Brain
FLAIR MRI.
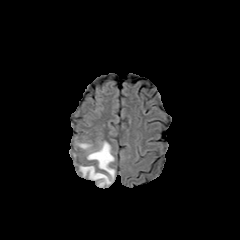
T1-weighted MR.
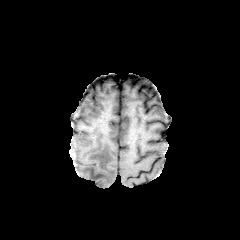
Post-contrast T1-weighted magnetic resonance.
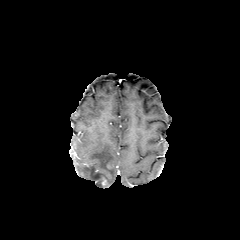
T2-weighted MRI.
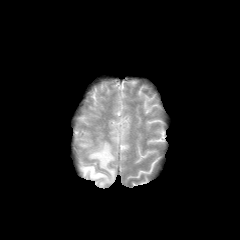
Edema: bbox(77, 140, 115, 186).